T2-weighted magnetic resonance.
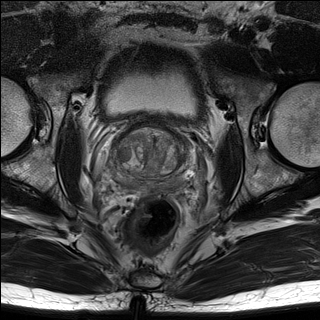
ADC MR image.
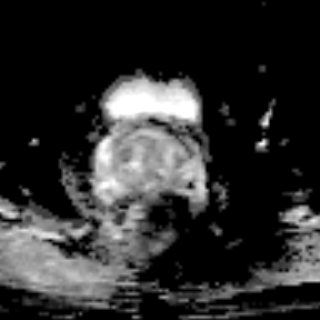
320x320 | Prostate
prostate peripheral zone: box(111, 146, 196, 188) | prostate transition zone: box(113, 123, 196, 180)